CT image 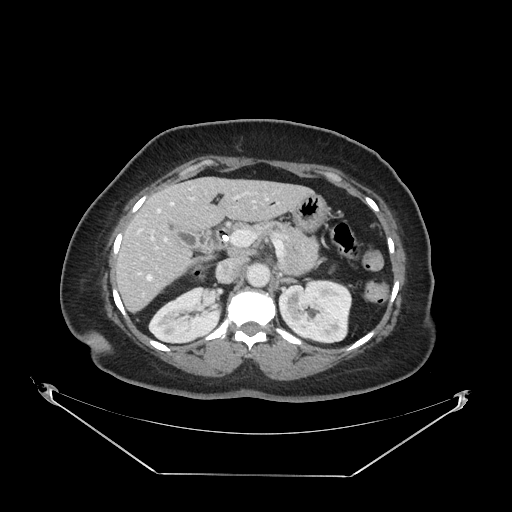

The pancreas appears at (x1=256, y1=221, x2=320, y2=276).